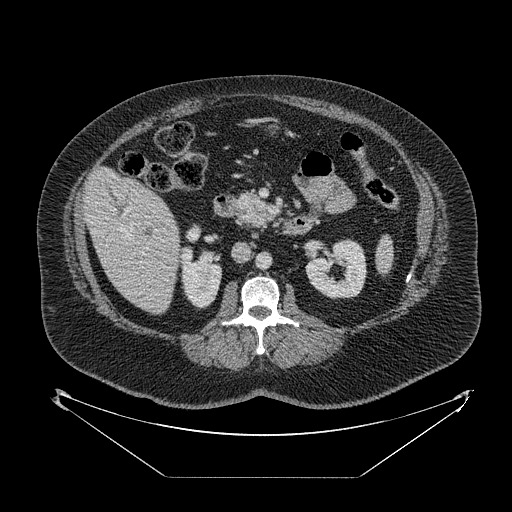

CT slice

Findings:
- pancreas: x1=234, y1=192, x2=268, y2=227